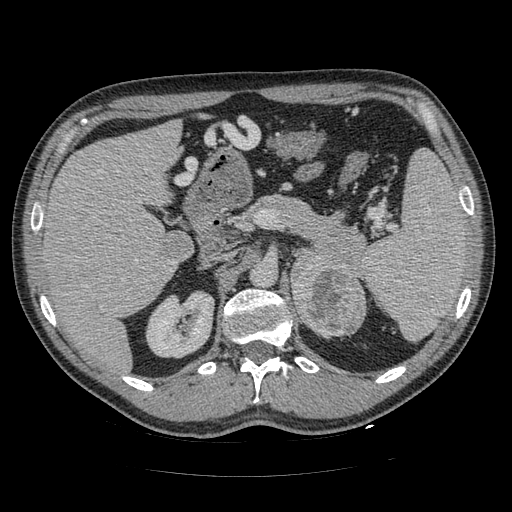
Computed tomography, Image size 512x512

pancreatic_tumor:
  - 292:253:366:335
pancreas:
  - 252:195:365:274